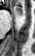 MRI, Image size 35x56, Medial temporal lobe
<segmentation>
  <anterior_hippocampus>box=[14, 6, 22, 15]</anterior_hippocampus>
</segmentation>